FLAIR magnetic resonance.
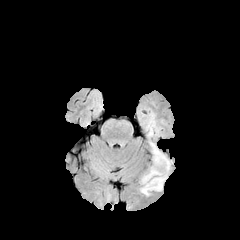
T1-weighted MRI.
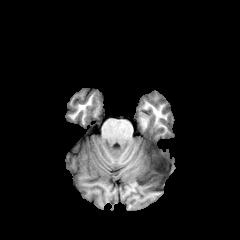
Post-contrast T1-weighted MR image.
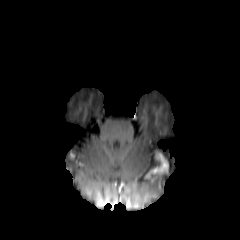
T2-weighted MR.
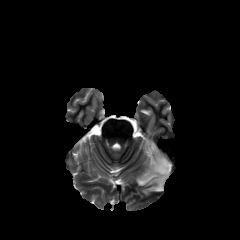
240x240 | Head
• edema: l=138, t=125, r=168, b=194
• non-enhancing tumor core: l=154, t=152, r=160, b=167
• enhancing tumor: l=145, t=153, r=168, b=178